Image size 512x512; Computed tomography; Image width 422 mm; Liver 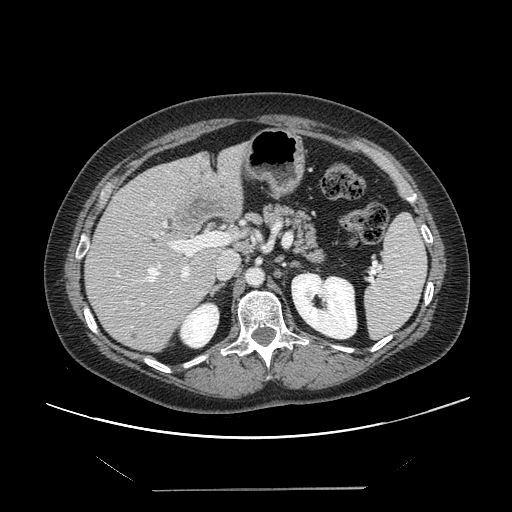

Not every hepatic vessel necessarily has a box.
The liver tumor is located at (x1=171, y1=177, x2=241, y2=237). 12 hepatic vessel regions appear at (x1=131, y1=262, x2=159, y2=282), (x1=163, y1=221, x2=166, y2=226), (x1=168, y1=231, x2=239, y2=257), (x1=116, y1=271, x2=119, y2=276), (x1=153, y1=231, x2=163, y2=236), (x1=176, y1=287, x2=178, y2=288), (x1=149, y1=201, x2=153, y2=205), (x1=217, y1=251, x2=238, y2=278), (x1=181, y1=264, x2=190, y2=280), (x1=141, y1=302, x2=143, y2=305), (x1=124, y1=301, x2=128, y2=302), (x1=168, y1=291, x2=172, y2=293).